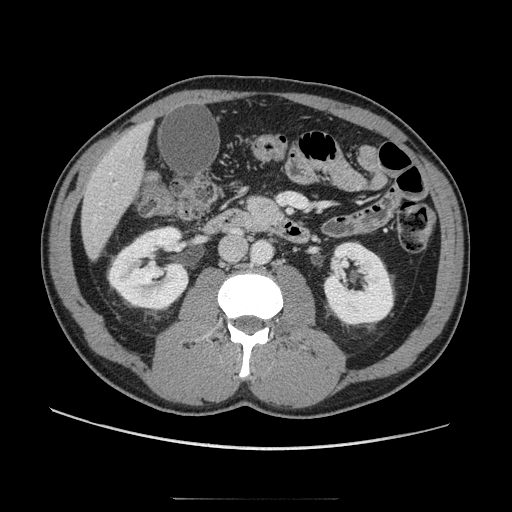

CT scan slice

pancreas: x1=243 y1=194 x2=288 y2=234